Slice index 52 | CT

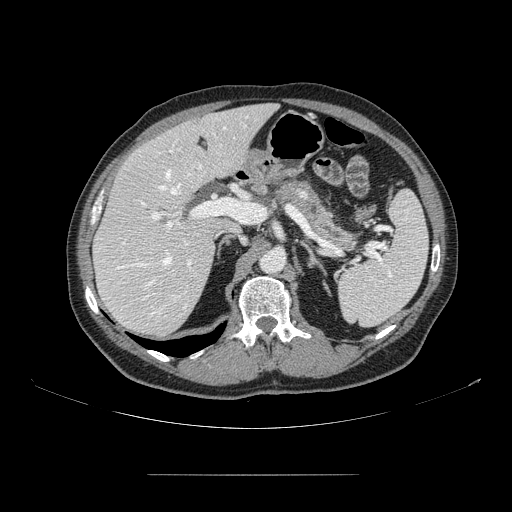 Annotated regions:
- pancreas: x1=267 y1=178 x2=359 y2=252